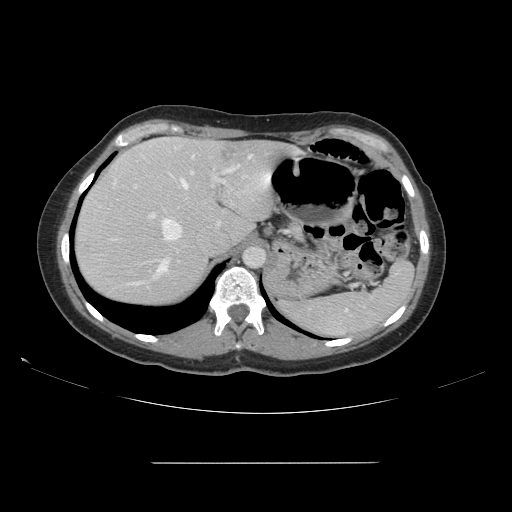

Image size 512x512. Liver. CT.

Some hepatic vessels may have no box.
<segmentation partial="true">
  <liver_tumor>bbox=[221, 144, 238, 162]</liver_tumor>
  <hepatic_vessel shown="15" total="18">bbox=[192, 155, 193, 157]; bbox=[128, 282, 142, 284]; bbox=[213, 176, 226, 184]; bbox=[181, 178, 188, 188]; bbox=[153, 259, 167, 278]; bbox=[149, 212, 155, 218]; bbox=[114, 179, 115, 185]; bbox=[224, 164, 239, 172]; bbox=[191, 172, 193, 173]; bbox=[242, 175, 248, 178]; bbox=[162, 218, 181, 240]; bbox=[134, 185, 136, 187]; bbox=[249, 155, 251, 157]; bbox=[174, 146, 176, 148]; bbox=[211, 184, 212, 186]</hepatic_vessel>
</segmentation>